FLAIR MR image.
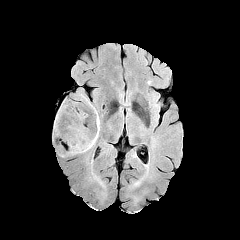
T1-weighted magnetic resonance.
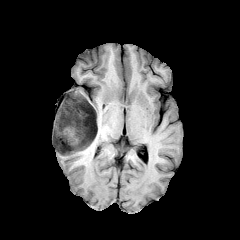
Post-contrast T1-weighted MR.
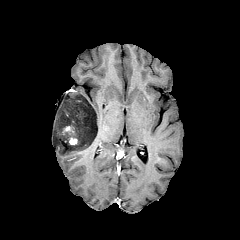
T2-weighted MR image.
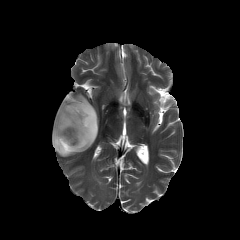
Edema = bbox(53, 138, 89, 156); bbox(92, 106, 99, 132).
Non-enhancing tumor core = bbox(54, 95, 97, 151).
Enhancing tumor = bbox(69, 138, 77, 144).